Slice 87/155
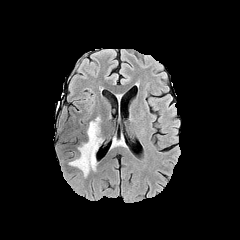
FLAIR MR image.
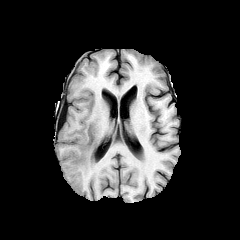
T1-weighted MR.
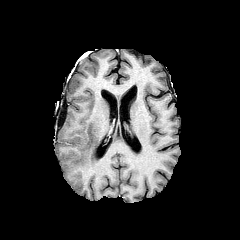
Same slice, post-contrast T1-weighted MR image.
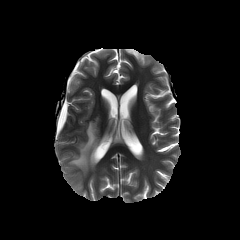
Same slice, T2-weighted MR image.
Edema = [69,117,102,177].